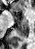

Image size 35x49; MRI; Medial temporal lobe
posterior hippocampus: bbox=[16, 21, 28, 36] | anterior hippocampus: bbox=[21, 16, 26, 20]